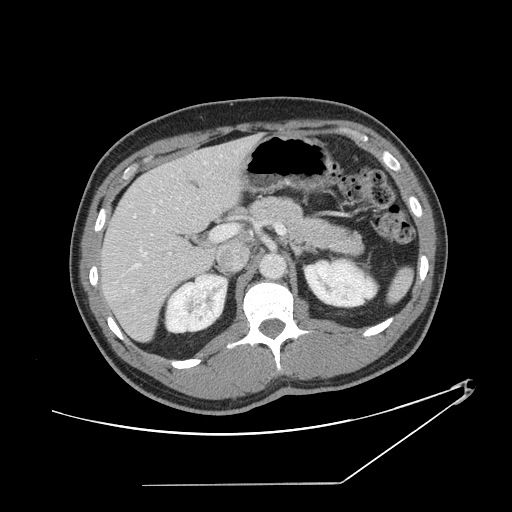

CT

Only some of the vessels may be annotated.
hepatic vessel: <bbox>197, 197, 198, 198</bbox>, <bbox>160, 201, 161, 203</bbox>, <bbox>130, 290, 133, 292</bbox>, <bbox>153, 209, 155, 211</bbox>, <bbox>140, 249, 146, 256</bbox>, <bbox>204, 162, 206, 163</bbox>, <bbox>125, 286, 126, 288</bbox>, <bbox>129, 268, 132, 270</bbox>, <bbox>179, 197, 179, 200</bbox>, <bbox>133, 264, 139, 267</bbox>